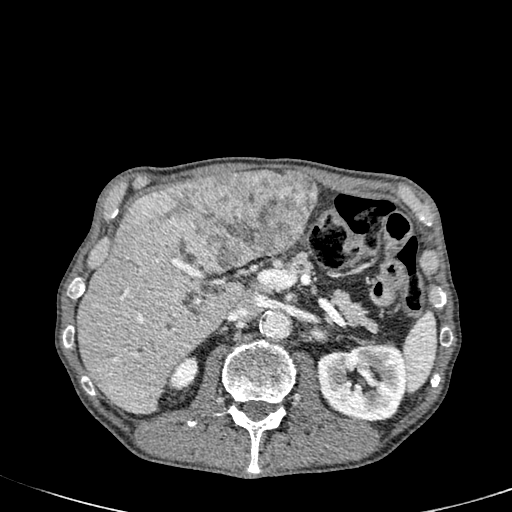
Computed tomography. 512x512. Liver. The liver is located at bbox=[77, 179, 244, 413]. The focal liver lesion is at bbox=[172, 170, 316, 271]. 2 kidney regions are located at bbox=[320, 346, 406, 420]; bbox=[171, 359, 196, 387].